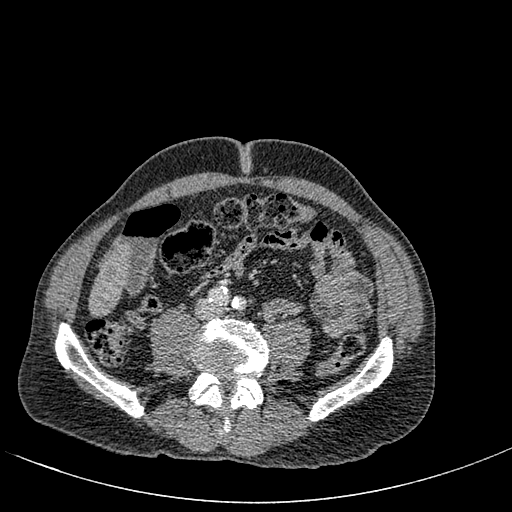 CT scan slice

The liver is at (x1=90, y1=245, x2=131, y2=314).